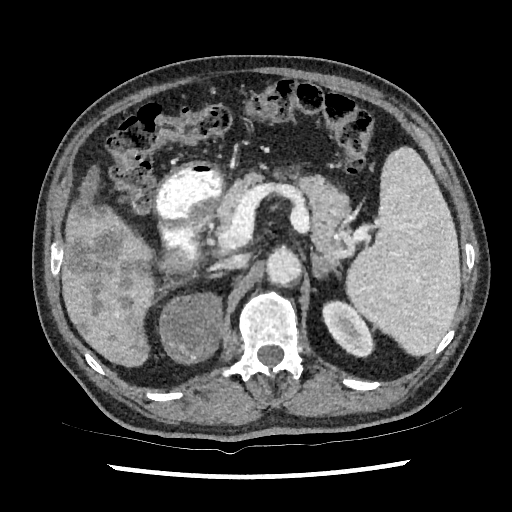

Abdomen | CT

<segmentation>
  <focal_liver_lesion>[x1=63, y1=227, x2=148, y2=329], [x1=105, y1=334, x2=117, y2=343], [x1=70, y1=169, x2=108, y2=218]</focal_liver_lesion>
  <liver>[x1=91, y1=182, x2=106, y2=209], [x1=62, y1=210, x2=182, y2=364]</liver>
  <kidney>[x1=323, y1=301, x2=372, y2=356]</kidney>
</segmentation>